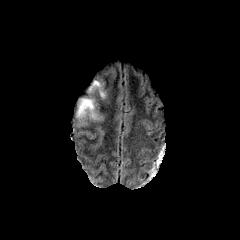
FLAIR MR image.
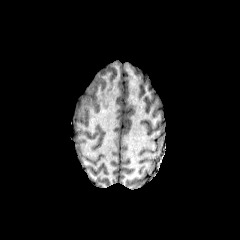
T1-weighted magnetic resonance of the same slice.
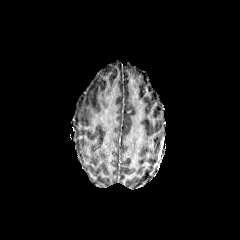
Post-contrast T1-weighted MR image.
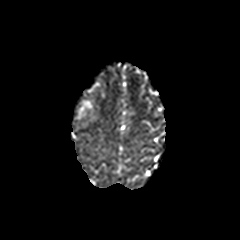
T2-weighted magnetic resonance of the same slice.
240x240 px; Head
edema:
  - (87, 81, 101, 93)
  - (76, 97, 97, 119)